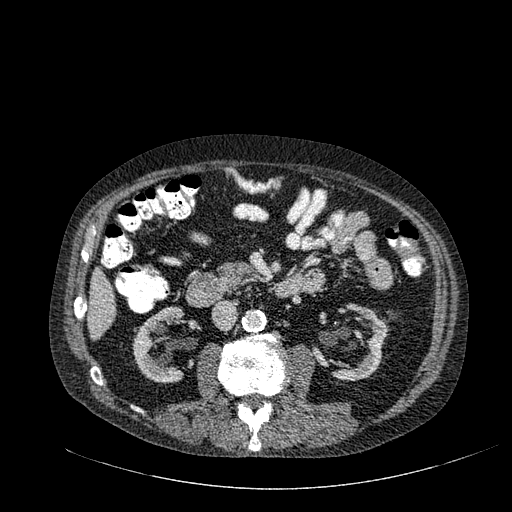 512x512. CT scan slice.
{"kidney": ["region(315, 303, 388, 380)", "region(319, 312, 326, 323)", "region(132, 306, 197, 383)", "region(188, 320, 199, 329)"], "liver": ["region(89, 267, 115, 338)"]}